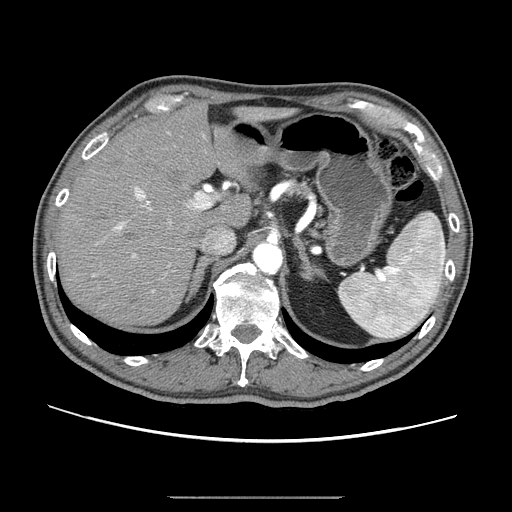 CT slice | Abdomen | Image size 512x512

Annotated regions:
- pancreas: box=[289, 182, 311, 198]; box=[316, 205, 325, 225]